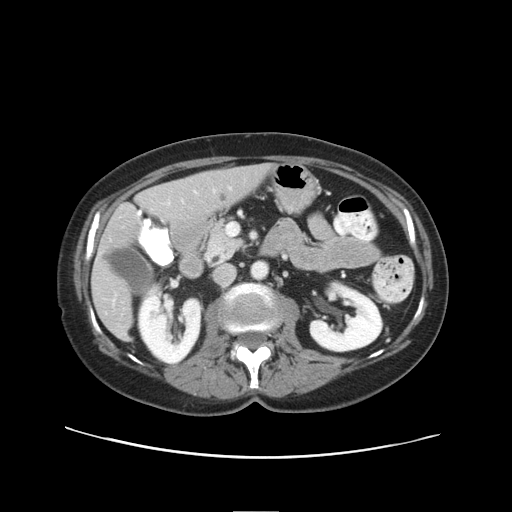
512x512; CT
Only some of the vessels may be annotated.
3 hepatic vessel regions are located at (x1=166, y1=202, x2=169, y2=204), (x1=112, y1=300, x2=114, y2=304), (x1=229, y1=188, x2=231, y2=189).